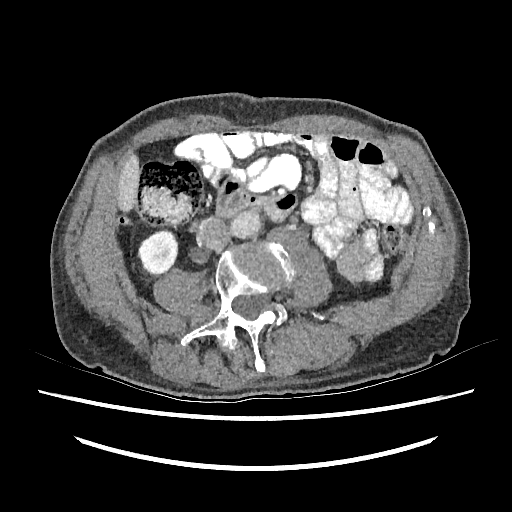

Computed tomography; 512x512 px

Annotated regions:
• liver: 118, 154, 138, 211
• kidney: 139, 231, 176, 273